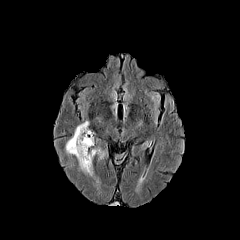
FLAIR MR image.
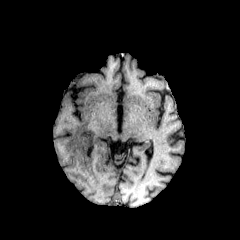
T1-weighted MR image.
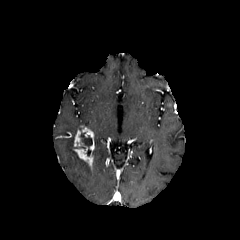
Post-contrast T1-weighted MR.
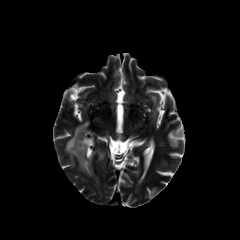
T2-weighted MR of the same slice.
240x240, Brain
Non-enhancing tumor core = box(76, 131, 92, 150).
Enhancing tumor = box(74, 128, 83, 147); box(73, 140, 94, 166); box(81, 127, 94, 139).
Edema = box(65, 122, 94, 176); box(92, 148, 107, 162).